FLAIR MRI.
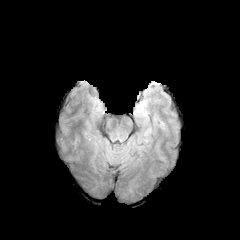
T1-weighted MR image.
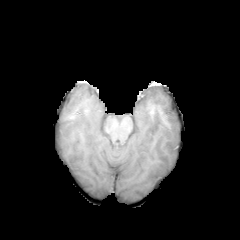
Post-contrast T1-weighted MR.
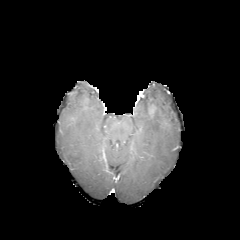
T2-weighted MR image.
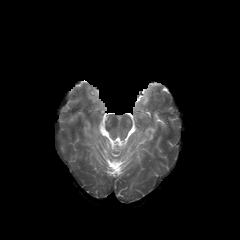
240x240 px
The edema is bounded by x1=136 y1=96 x2=153 y2=142.